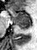
Magnetic resonance.
Posterior hippocampus at [15, 24, 30, 30].
Anterior hippocampus at [7, 9, 30, 23].